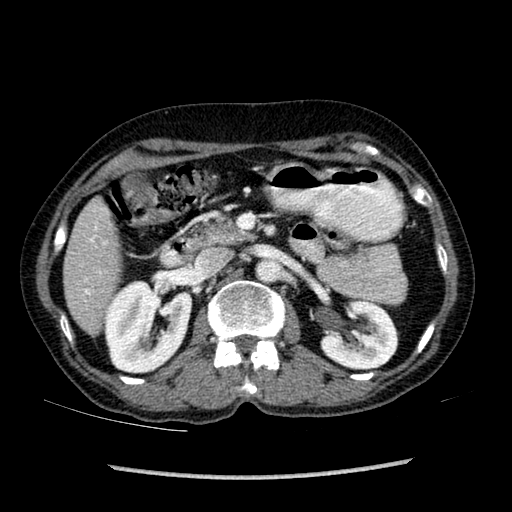 CT image; Image size 512x512
Segmented structures:
- kidney: 319, 302, 396, 368; 105, 277, 190, 372
- liver: 63, 209, 119, 327